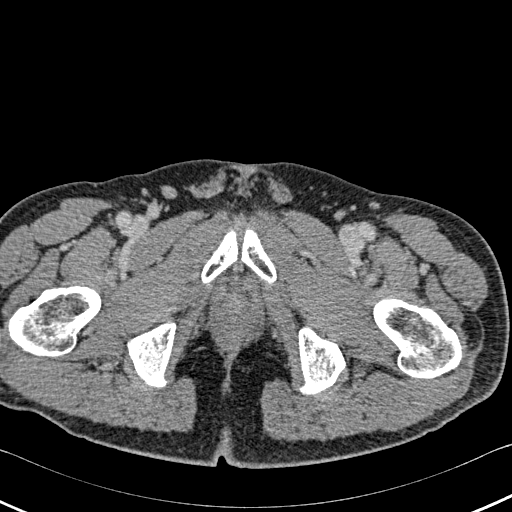 CT slice

Bone at [298, 327, 345, 394], [201, 230, 276, 285], [128, 322, 175, 386], [0, 286, 100, 356], [373, 299, 461, 377].